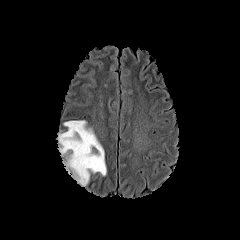
FLAIR magnetic resonance.
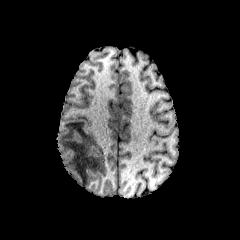
T1-weighted MR.
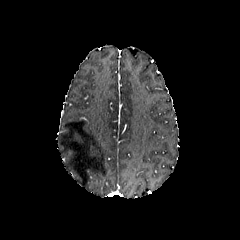
Post-contrast T1-weighted MR.
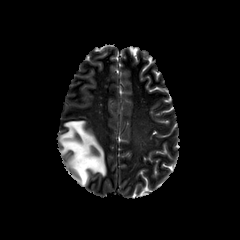
Same slice, T2-weighted MR image.
Brain
The edema is at [x1=55, y1=120, x2=106, y2=186].